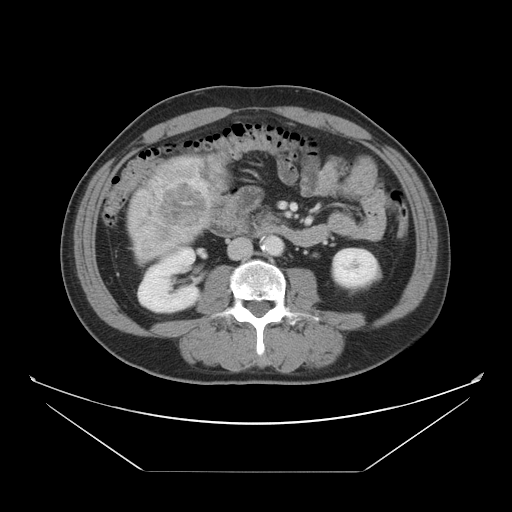

512x512 px | CT image

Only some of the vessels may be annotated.
Segmented structures:
- liver tumor: rect(128, 158, 211, 258)